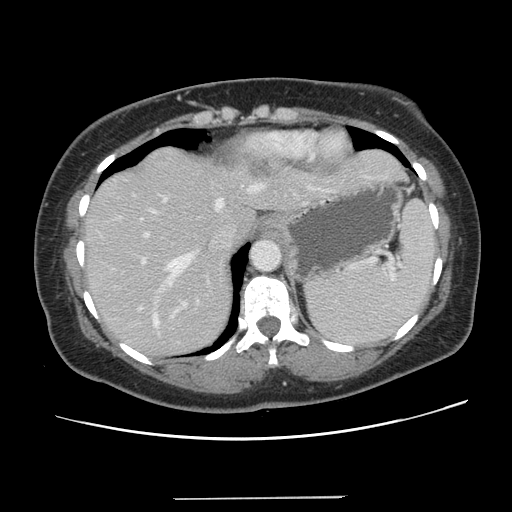

Liver | 512x512 | Computed tomography
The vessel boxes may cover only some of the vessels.
Hepatic vessel at region(174, 310, 177, 312); region(163, 197, 166, 201); region(308, 186, 313, 188); region(322, 190, 328, 190); region(170, 314, 174, 317); region(167, 253, 193, 285); region(249, 184, 263, 191); region(181, 302, 186, 307); region(153, 314, 158, 325); region(144, 233, 148, 236); region(142, 259, 145, 262); region(139, 306, 142, 309); region(216, 200, 222, 208).